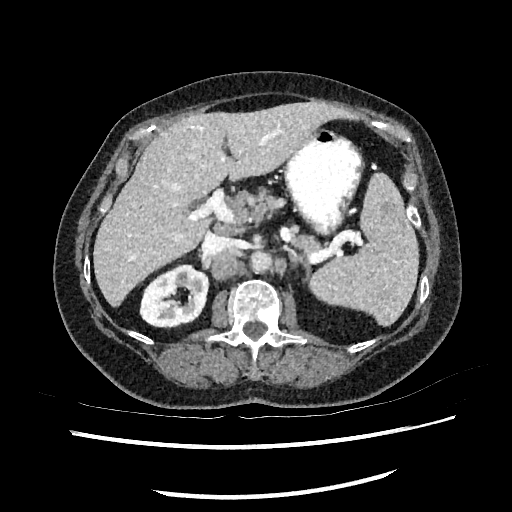

Computed tomography, 512x512
The kidney is located at [140,265,207,326]. The liver lies within [93,103,356,307].